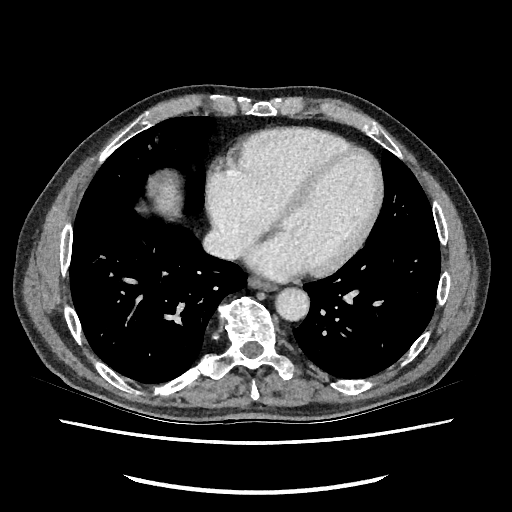
512x512 px. CT.

• liver: rect(147, 176, 179, 217)